FLAIR magnetic resonance.
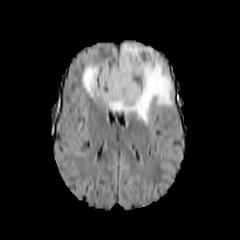
T1-weighted MR image.
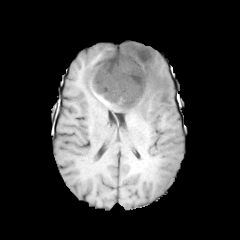
Post-contrast T1-weighted MRI.
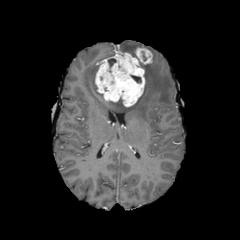
T2-weighted MR.
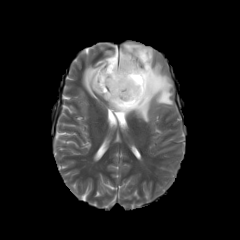
Image size 240x240; Brain
2 enhancing tumor regions appear at (133,48,152,64), (94,51,145,106). The edema appears at (82,42,173,126). 2 non-enhancing tumor core regions are located at (114,97,123,107), (108,58,116,68).